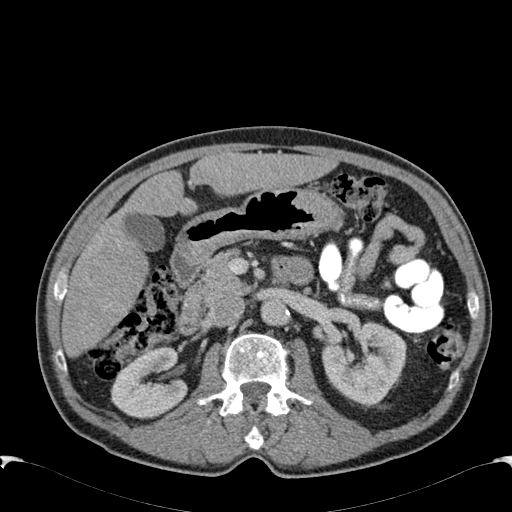 512x512 px; CT
Liver — [190,153,337,195], [61,172,195,357].
Kidney — [322,322,405,404], [111,348,186,417].